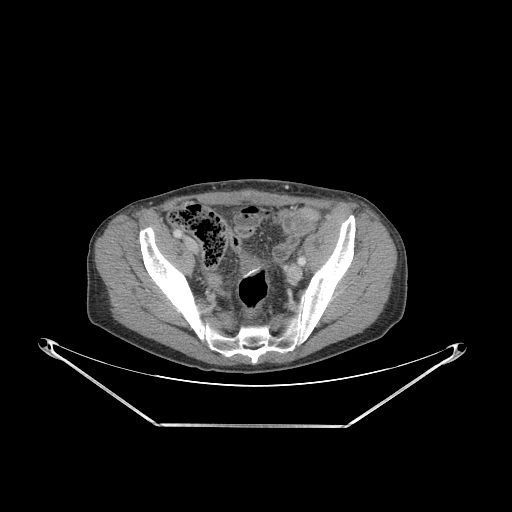
CT slice

Bone — l=140, t=216, r=355, b=362.